Image size 240x240, Image width 240 mm, Slice 71/155
FLAIR magnetic resonance.
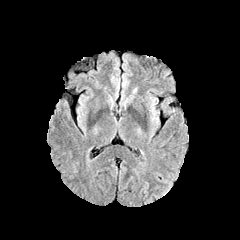
T1-weighted MR image.
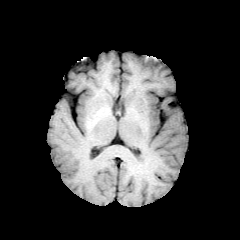
Post-contrast T1-weighted MR image.
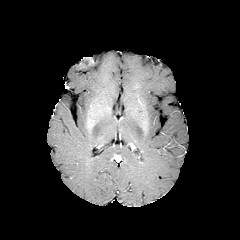
T2-weighted magnetic resonance.
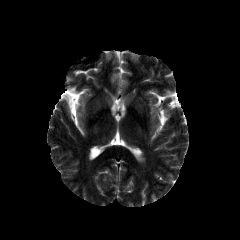
{
  "edema": [
    "(left=149, top=99, right=158, bottom=122)"
  ]
}